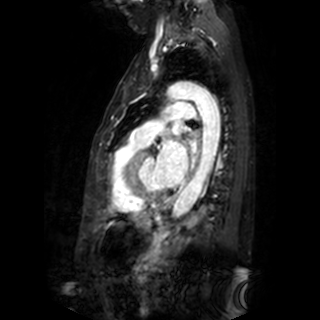

320x320, MR image
Left atrium at (157, 140, 187, 186), (190, 143, 196, 152), (173, 122, 183, 135).